Head. Slice index 71.
FLAIR MR.
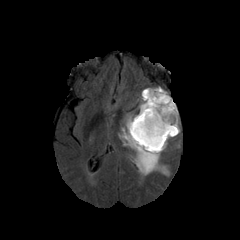
T1-weighted magnetic resonance.
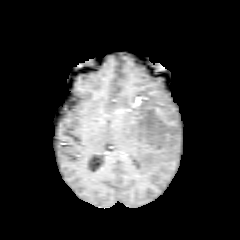
Post-contrast T1-weighted MR.
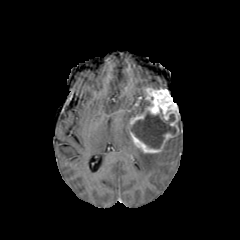
T2-weighted MR.
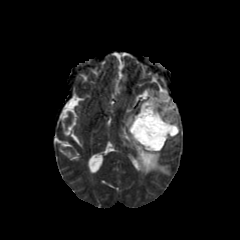
enhancing tumor: (128,86,179,153) | non-enhancing tumor core: (131,112,176,148) | edema: (139,101,145,112), (121,114,168,175)